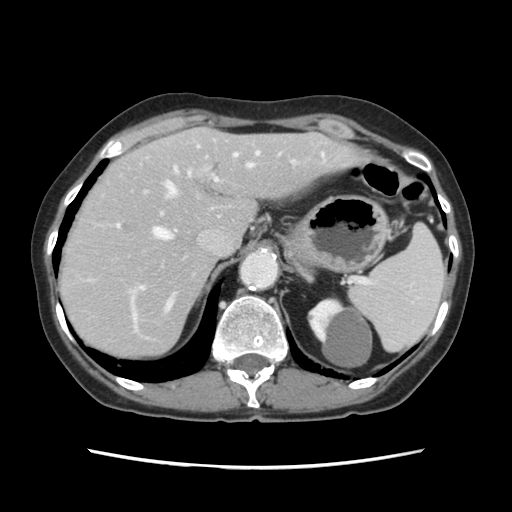

CT slice
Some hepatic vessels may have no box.
Hepatic vessel — box=[292, 161, 294, 164]; box=[256, 151, 258, 154]; box=[153, 228, 170, 239]; box=[139, 286, 144, 289]; box=[188, 170, 191, 175]; box=[247, 164, 252, 167]; box=[175, 167, 175, 171]; box=[166, 183, 175, 193]; box=[116, 224, 119, 227]; box=[131, 291, 135, 322]; box=[214, 177, 217, 181]; box=[234, 153, 237, 156]; box=[197, 146, 199, 148].